Field of view 418 mm wide, 2.50 mm slice spacing, CT scan slice

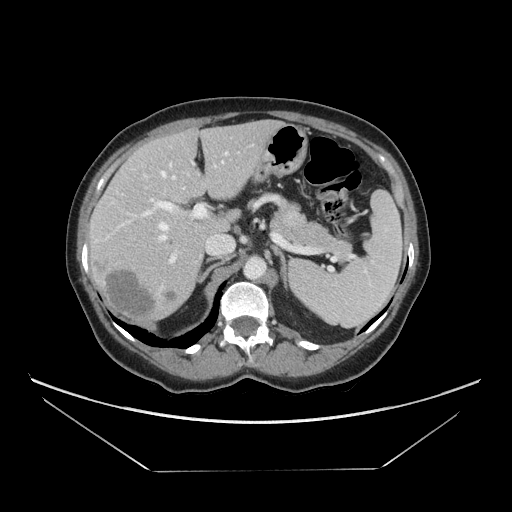
Pancreas: box=[271, 201, 350, 260].
Pancreatic tumor: box=[281, 207, 307, 229].